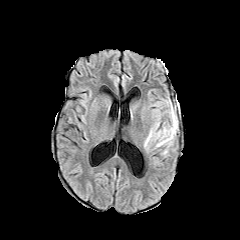
FLAIR MR image.
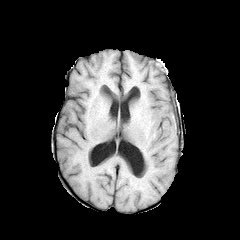
Same slice, T1-weighted MR image.
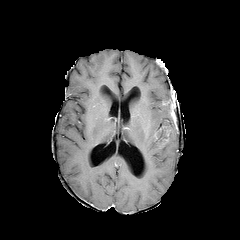
Post-contrast T1-weighted MR.
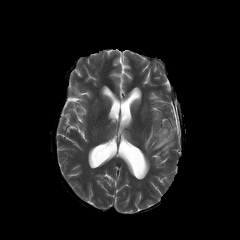
T2-weighted MRI.
Image size 240x240, Brain
{
  "edema": [
    "(left=144, top=98, right=178, bottom=154)"
  ],
  "enhancing_tumor": [
    "(left=170, top=104, right=176, bottom=128)"
  ]
}